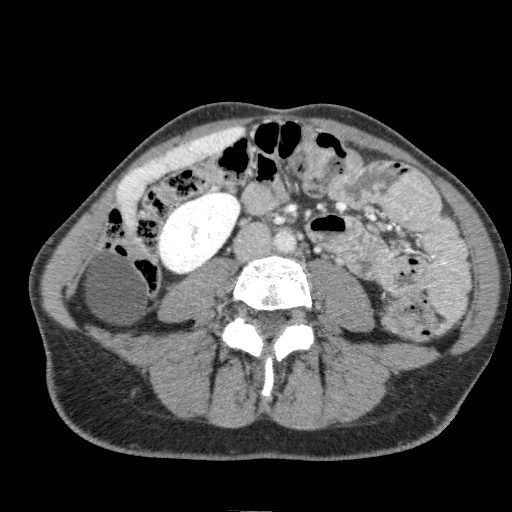
512x512 px, CT image, Liver

The kidney appears at x1=159, y1=193, x2=239, y2=272. The liver is at x1=117, y1=127, x2=244, y2=235.